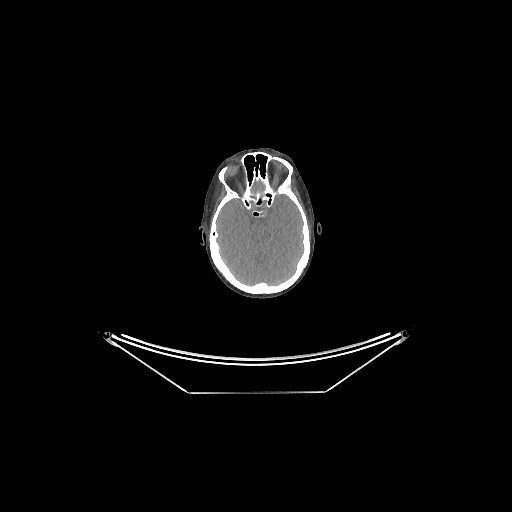
CT scan slice | Brain
brain: 215,176,304,285